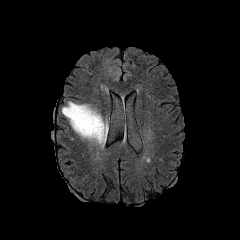
FLAIR MR image.
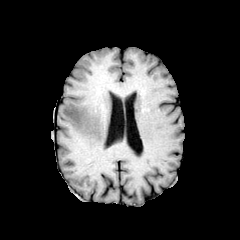
T1-weighted MR.
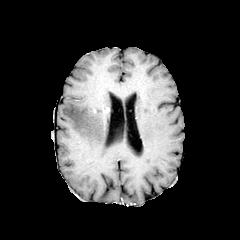
Post-contrast T1-weighted MR image.
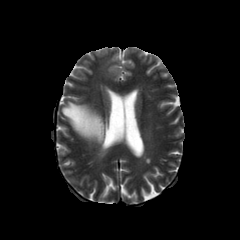
T2-weighted magnetic resonance.
240x240 px | Head
Edema: bounding box (left=62, top=100, right=108, bottom=148).